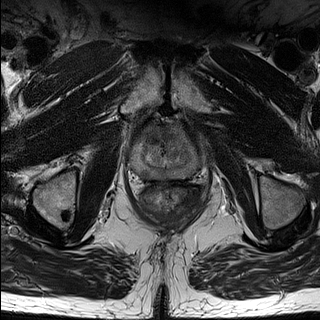
T2-weighted MRI.
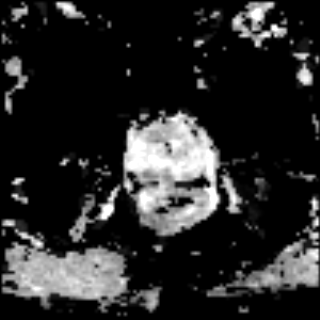
ADC magnetic resonance.
* prostate transition zone: region(143, 126, 190, 168)
* prostate peripheral zone: region(132, 131, 198, 178)